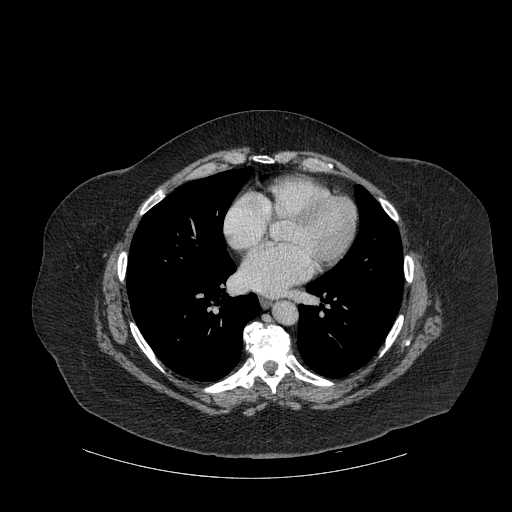
Image size 512x512, Thorax, CT image

Bone: bounding box box(404, 256, 413, 281); box(140, 190, 163, 214); box(380, 315, 403, 355); box(130, 323, 162, 370); box(205, 322, 332, 392); box(254, 156, 273, 162); box(380, 199, 397, 220); box(118, 252, 126, 280).
Lung: bounding box box(297, 187, 402, 377); box(127, 167, 259, 381).